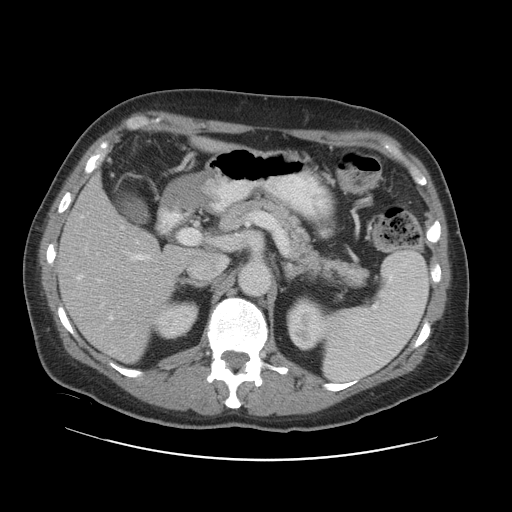

512x512, Computed tomography
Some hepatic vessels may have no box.
{"hepatic_vessel": ["rect(121, 226, 123, 229)", "rect(131, 253, 149, 259)", "rect(136, 299, 138, 300)"]}